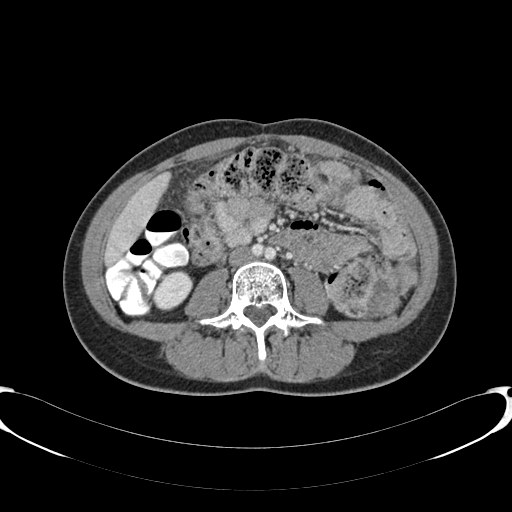

Abdomen. CT scan slice.
The kidney is at x1=155, y1=273, x2=190, y2=307. The liver is at x1=105, y1=172, x2=170, y2=265.